FLAIR MRI.
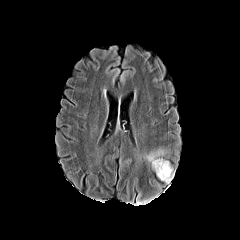
T1-weighted MR.
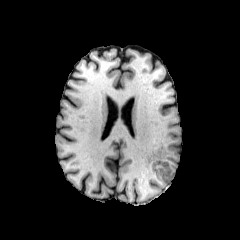
Post-contrast T1-weighted MR.
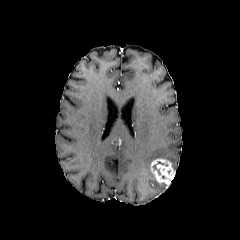
T2-weighted MRI.
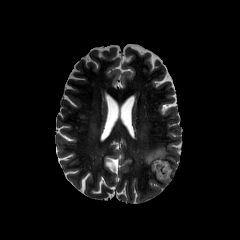
Head | 240x240 px
Enhancing tumor = (150,158,174,183).
Non-enhancing tumor core = (153,165,161,176).
Edema = (142,147,166,165).